Brain.
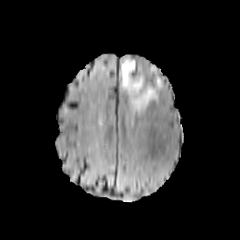
FLAIR MRI.
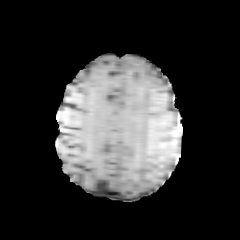
T1-weighted MR image of the same slice.
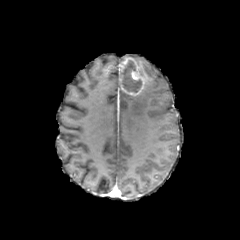
Post-contrast T1-weighted MR.
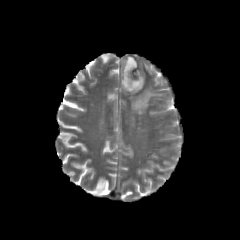
T2-weighted MR.
{"non-enhancing_tumor_core": ["x1=120, y1=60, x2=142, y2=92"], "edema": ["x1=156, y1=75, x2=162, y2=85", "x1=128, y1=83, x2=160, y2=114"], "enhancing_tumor": ["x1=119, y1=57, x2=144, y2=95"]}